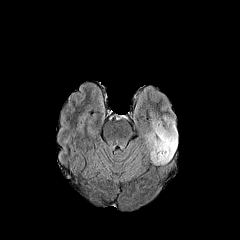
FLAIR MR.
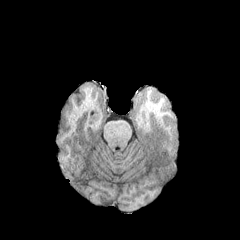
T1-weighted magnetic resonance of the same slice.
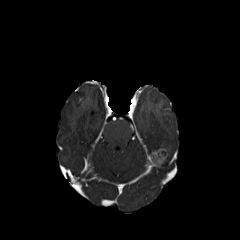
Post-contrast T1-weighted MR.
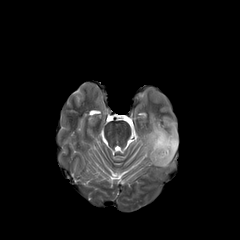
T2-weighted MR image.
Brain.
edema: {"x1": 140, "y1": 118, "x2": 177, "y2": 166} | enhancing tumor: {"x1": 149, "y1": 148, "x2": 169, "y2": 165}